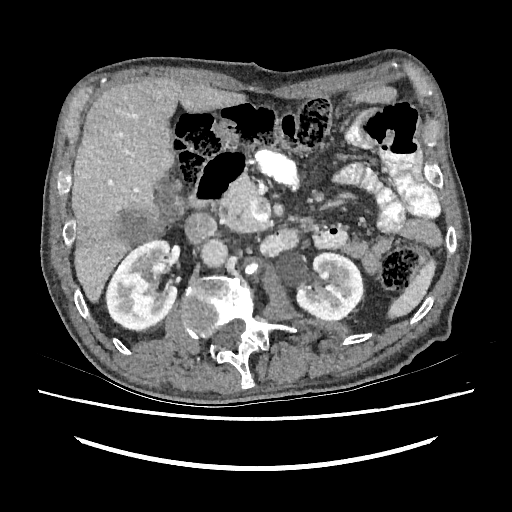 CT image, Abdomen
liver: bbox(73, 79, 245, 302) | liver lesion: bbox(112, 208, 161, 243) | kidney: bbox(107, 241, 176, 329); bbox(297, 253, 362, 320)